Slice 69/114; CT image; Image size 512x512 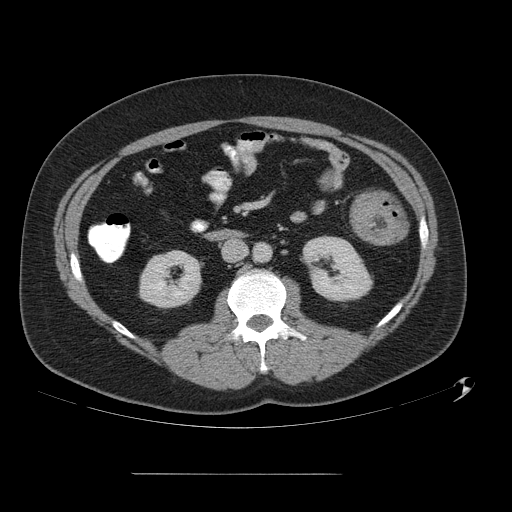

Colon tumor: (350,192,407,245).